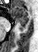 Medial temporal lobe. Image size 38x52. MR image.

Anterior hippocampus: bounding box <bbox>12, 6, 28, 22</bbox>.
Posterior hippocampus: bounding box <bbox>19, 23, 26, 30</bbox>.